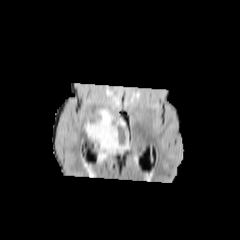
FLAIR MRI.
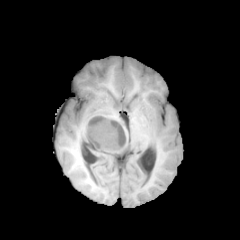
Same slice, T1-weighted MR image.
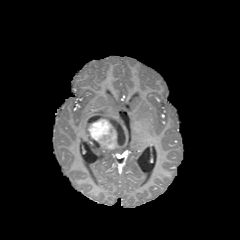
Post-contrast T1-weighted MRI of the same slice.
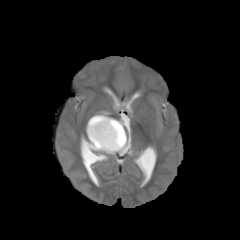
T2-weighted MR image.
enhancing tumor: x1=86 y1=118 x2=118 y2=150 | non-enhancing tumor core: x1=83 y1=112 x2=128 y2=151 | edema: x1=102 y1=144 x2=129 y2=155